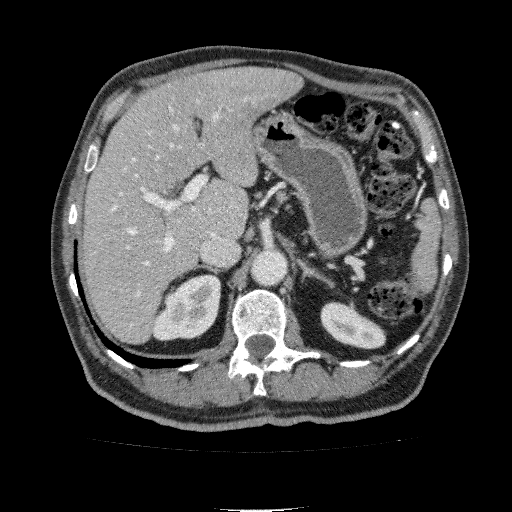
Abdomen | CT image
Segmented structures:
- kidney: <bbox>153, 275, 219, 339</bbox>, <bbox>322, 303, 384, 347</bbox>
- liver: <bbox>84, 67, 303, 342</bbox>